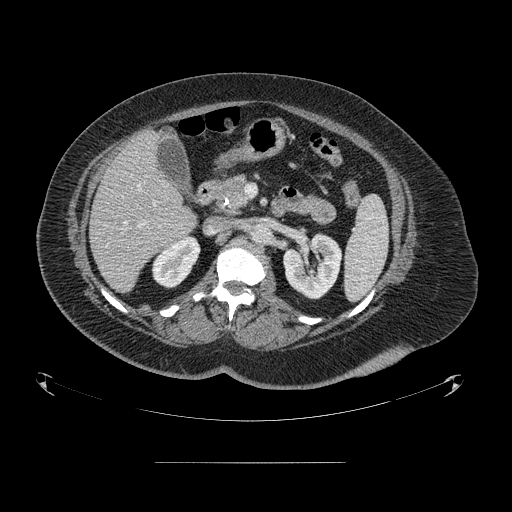 Image size 512x512 | CT
Pancreas — 214:176:247:209.
Pancreatic tumor — 214:181:242:197.